Head. Image width 240 mm. Image size 240x240.
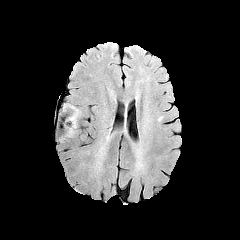
FLAIR MR image.
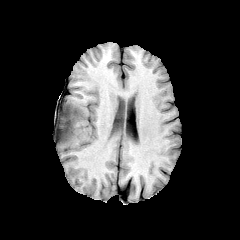
T1-weighted magnetic resonance.
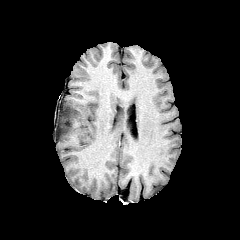
Post-contrast T1-weighted MR image.
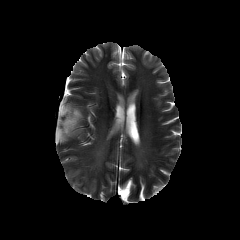
T2-weighted MR image.
- non-enhancing tumor core: {"x1": 59, "y1": 119, "x2": 75, "y2": 136}
- edema: {"x1": 60, "y1": 103, "x2": 80, "y2": 137}